CT slice; Image size 512x512; Abdomen; Slice index 325

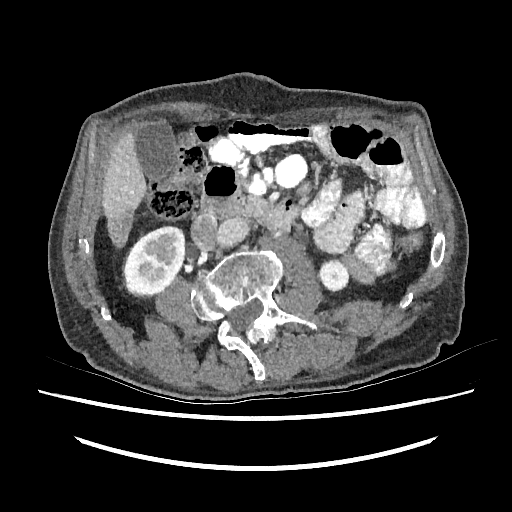
Hepatic lesion — rect(113, 208, 131, 245).
Liver — rect(102, 133, 145, 246).
Kidney — rect(124, 227, 184, 294); rect(320, 261, 348, 290).